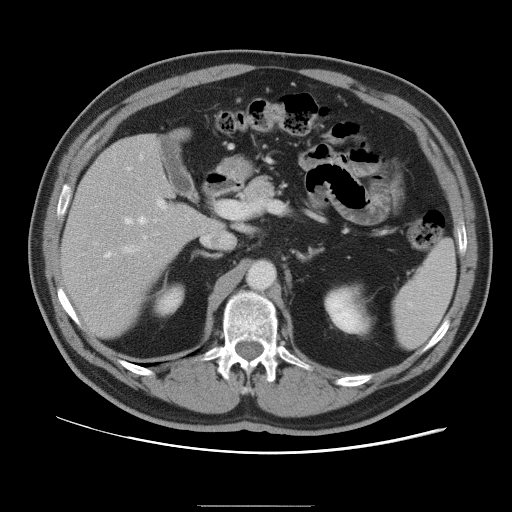
512x512; CT scan slice; Abdomen
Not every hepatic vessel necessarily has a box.
Segmented structures:
• hepatic vessel: bbox=[104, 251, 114, 257]; bbox=[139, 153, 142, 159]; bbox=[125, 217, 132, 223]; bbox=[156, 232, 158, 234]; bbox=[150, 243, 152, 245]; bbox=[143, 236, 146, 244]; bbox=[126, 167, 130, 169]; bbox=[157, 199, 166, 209]; bbox=[138, 216, 147, 223]; bbox=[185, 212, 190, 219]; bbox=[153, 218, 158, 221]; bbox=[94, 243, 97, 244]; bbox=[123, 245, 136, 254]